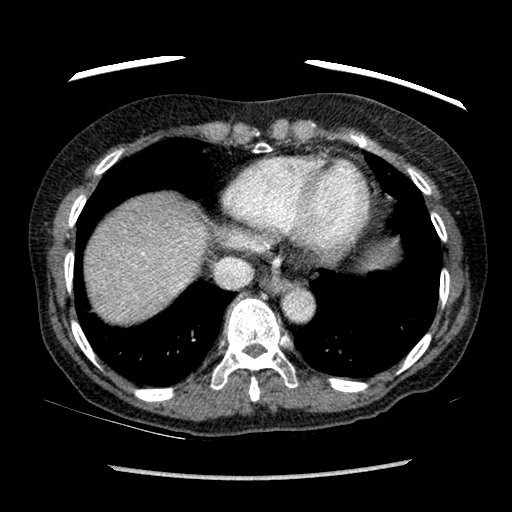
CT slice, Abdomen
• liver: (left=370, top=251, right=397, bottom=269), (left=86, top=198, right=209, bottom=321)